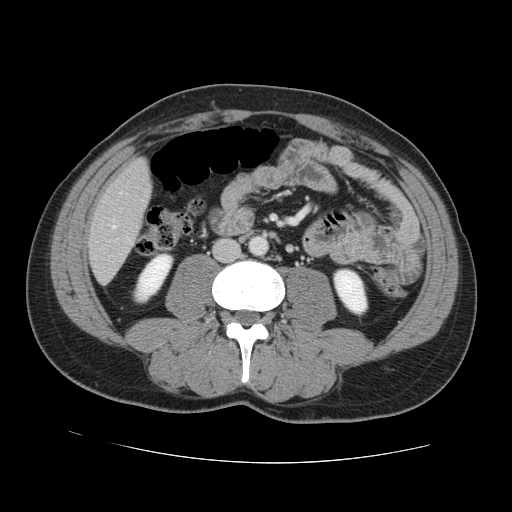 Abdomen; CT

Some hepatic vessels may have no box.
Hepatic vessel — left=112, top=225, right=115, bottom=229; left=120, top=192, right=121, bottom=193; left=127, top=237, right=131, bottom=243; left=115, top=239, right=117, bottom=242.